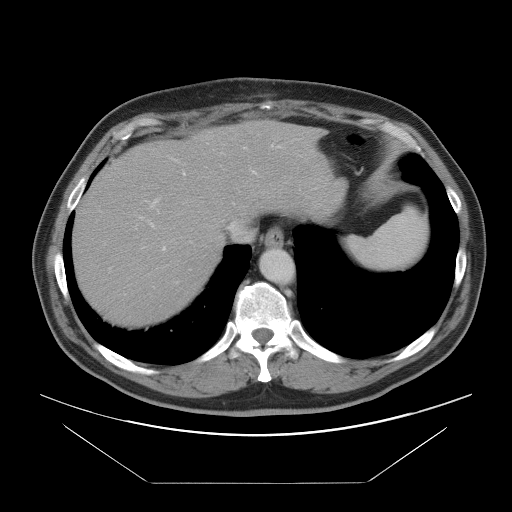 512x512, CT slice, Abdomen
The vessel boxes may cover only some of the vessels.
hepatic_vessel:
  - left=173, top=158, right=176, bottom=160
  - left=163, top=247, right=165, bottom=249
  - left=183, top=172, right=184, bottom=174
  - left=152, top=199, right=157, bottom=205
  - left=140, top=217, right=142, bottom=218
  - left=271, top=144, right=280, bottom=147
  - left=253, top=171, right=255, bottom=173
  - left=150, top=222, right=153, bottom=226